FLAIR MRI.
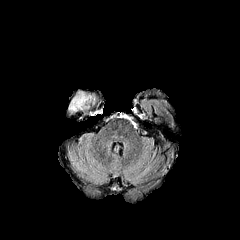
T1-weighted MRI.
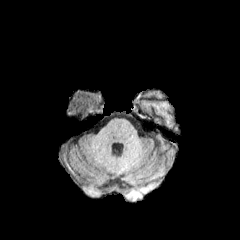
Post-contrast T1-weighted MRI.
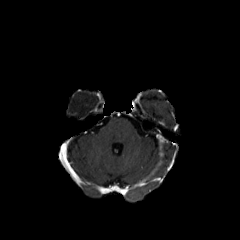
T2-weighted MRI.
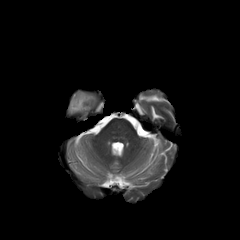
240x240. Head.
The edema is located at box(68, 91, 98, 114).